Slice index 119. Computed tomography. 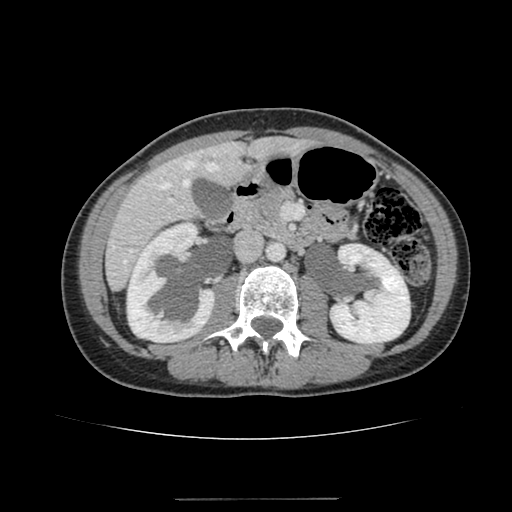 Kidney at 331,244,409,342; 127,223,213,342.
Liver at 106,135,313,290.